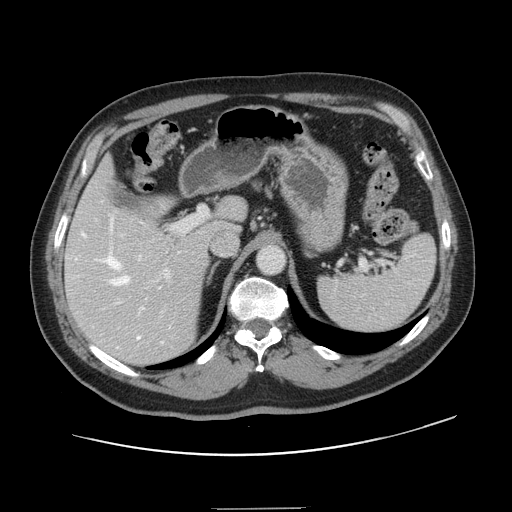
Liver, Computed tomography
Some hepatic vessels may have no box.
{"hepatic_vessel": ["box=[114, 302, 119, 304]", "box=[165, 270, 169, 277]", "box=[111, 276, 129, 285]", "box=[82, 232, 85, 235]", "box=[109, 214, 112, 227]", "box=[137, 336, 139, 338]", "box=[106, 252, 120, 269]", "box=[158, 287, 160, 288]", "box=[138, 256, 140, 259]", "box=[140, 306, 144, 310]"]}